240x240 px, Slice index 77
FLAIR MR.
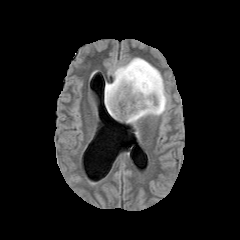
T1-weighted MRI.
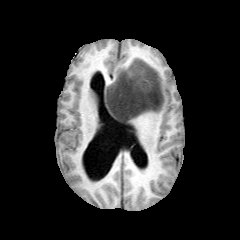
Post-contrast T1-weighted MR image.
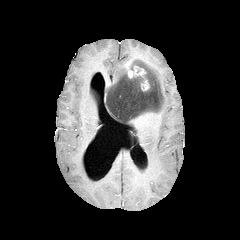
T2-weighted MR image.
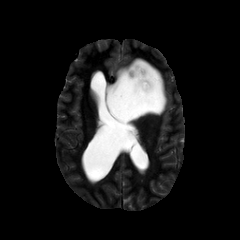
Enhancing tumor — 140, 78, 150, 91; 126, 64, 147, 78.
Edema — 105, 56, 169, 124.
Non-enhancing tumor core — 105, 60, 163, 123.